Slice index 47; Image size 512x512; CT scan slice; Abdomen
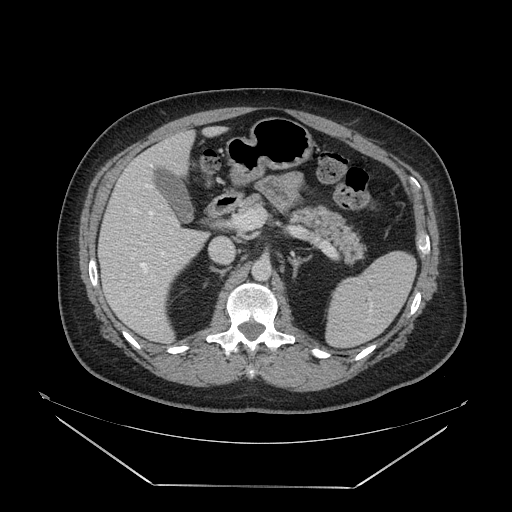
2 pancreas regions are located at bbox=[244, 196, 259, 208]; bbox=[292, 208, 363, 260].